FLAIR magnetic resonance.
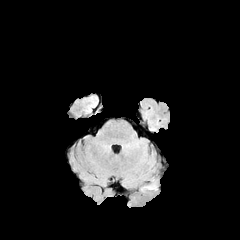
T1-weighted magnetic resonance.
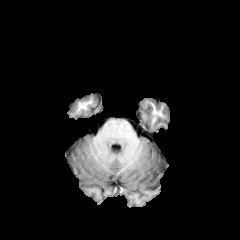
Post-contrast T1-weighted MR image.
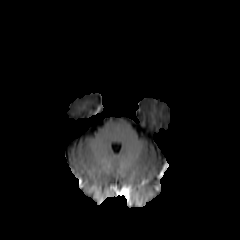
T2-weighted magnetic resonance.
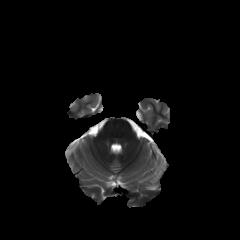
Brain, Image size 240x240
Annotated regions:
• edema: [145, 176, 157, 189]